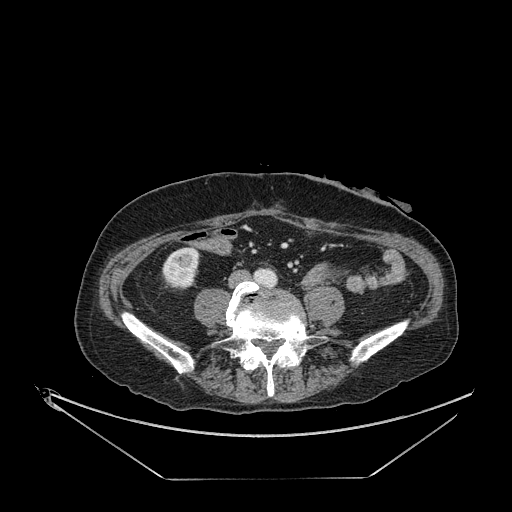

512x512 px. Abdomen. CT slice.

The kidney is bounded by (163, 248, 198, 287).